Slice index 47 | CT 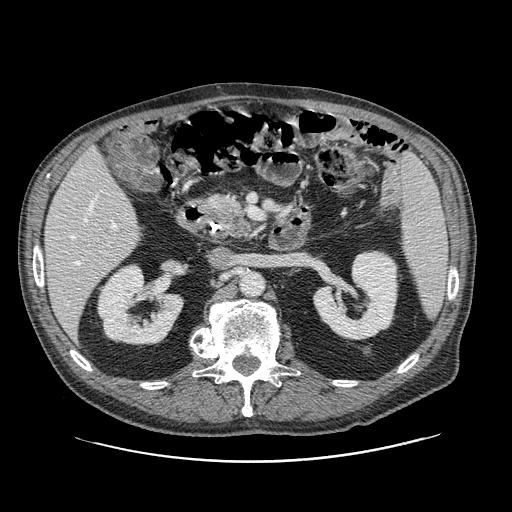 Pancreatic tumor = [215, 209, 243, 231].
Pancreas = [208, 196, 250, 236].